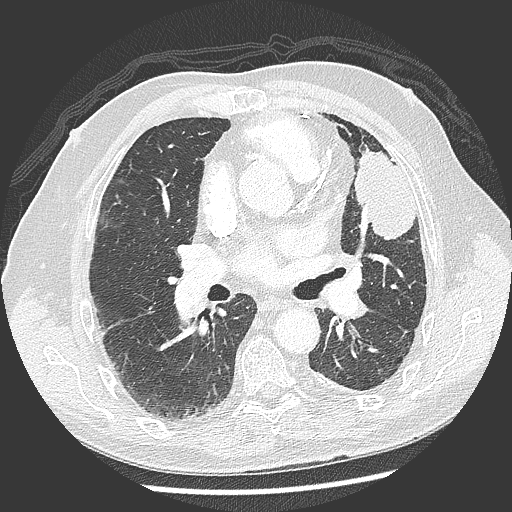
CT image, Thorax
Segmented structures:
* lung tumor: (355, 148, 416, 239)